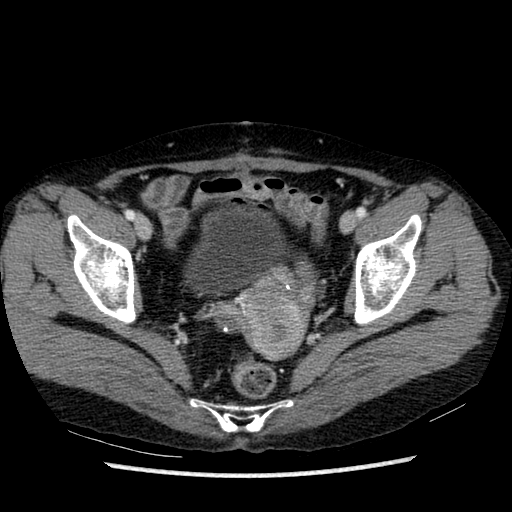

Lower abdomen; CT scan slice

The urinary bladder is bounded by <box>181,197,298,296</box>.